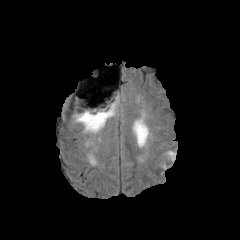
FLAIR MR.
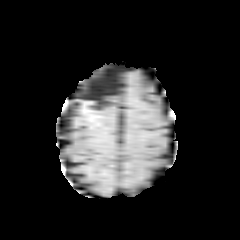
T1-weighted MR of the same slice.
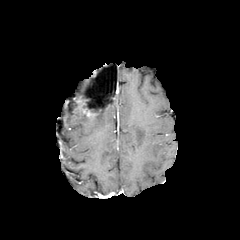
Post-contrast T1-weighted MR of the same slice.
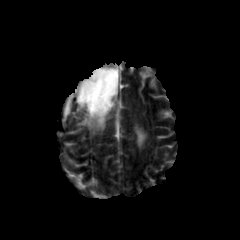
T2-weighted magnetic resonance of the same slice.
Brain.
Non-enhancing tumor core: rect(82, 97, 121, 119).
Edema: rect(72, 104, 117, 134); rect(133, 120, 149, 145).